CT slice, Image size 512x512

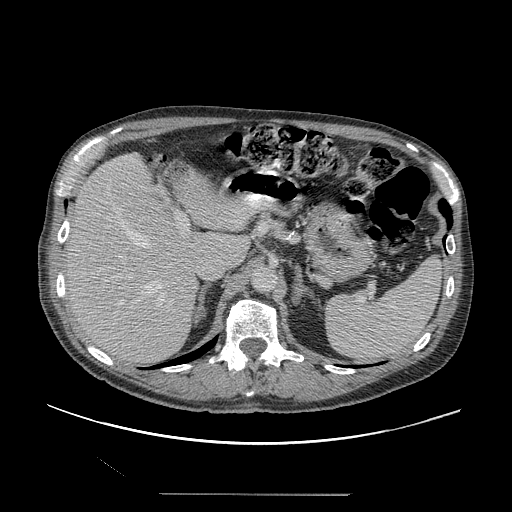 pancreas: l=252, t=211, r=289, b=241